Brain. Slice index 104.
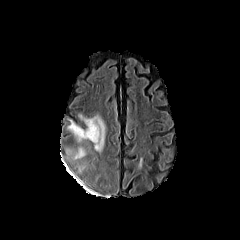
FLAIR magnetic resonance.
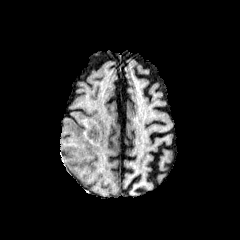
T1-weighted MR.
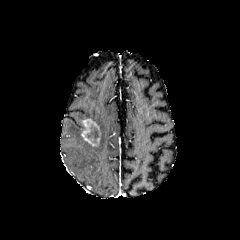
Post-contrast T1-weighted MR image of the same slice.
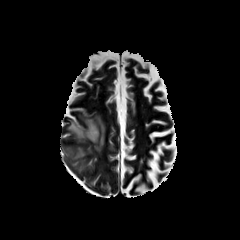
Same slice, T2-weighted MRI.
{
  "non-enhancing_tumor_core": [
    "x1=90 y1=126 x2=99 y2=138"
  ],
  "enhancing_tumor": [
    "x1=80 y1=118 x2=100 y2=146"
  ],
  "edema": [
    "x1=74 y1=146 x2=86 y2=158",
    "x1=67 y1=118 x2=85 y2=144",
    "x1=78 y1=113 x2=106 y2=152"
  ]
}